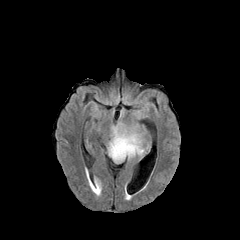
FLAIR magnetic resonance.
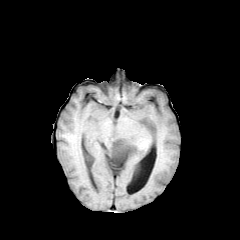
T1-weighted magnetic resonance of the same slice.
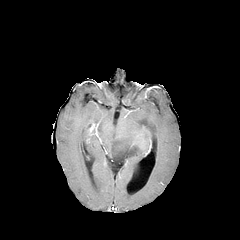
Post-contrast T1-weighted MR image.
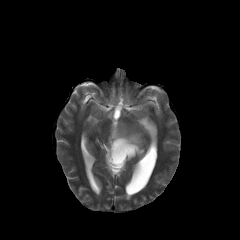
T2-weighted magnetic resonance.
Brain.
Annotated regions:
• edema: (122, 93, 130, 104), (112, 92, 119, 104), (105, 108, 151, 164)
• non-enhancing tumor core: (113, 142, 134, 157)